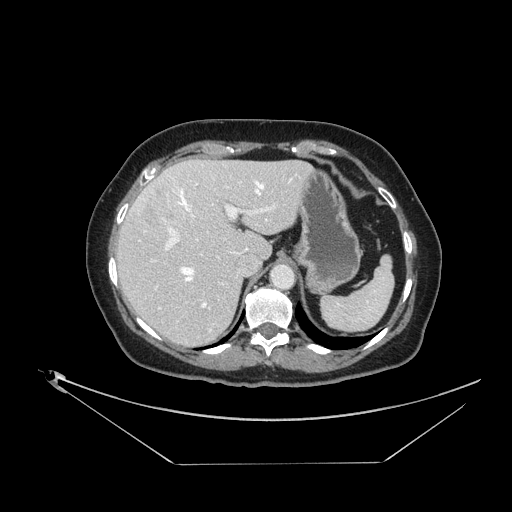 Abdomen, CT scan slice
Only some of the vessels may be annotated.
Hepatic vessel: bounding box [135,195,144,213], [201,302,206,307], [176,187,194,216], [239,247,248,254], [180,266,194,281], [255,181,262,192], [226,205,238,217], [260,209,264,210], [165,226,179,250].
Liver tumor: bounding box [142,190,167,223].